MR; Field of view 400 mm wide, 1.37 mm slice spacing

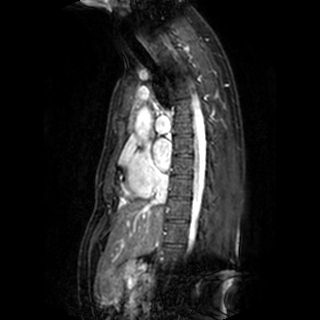
<segmentation>
  <left_atrium>(153,138,171,170)</left_atrium>
</segmentation>